Slice index 67, CT slice, 512x512 px

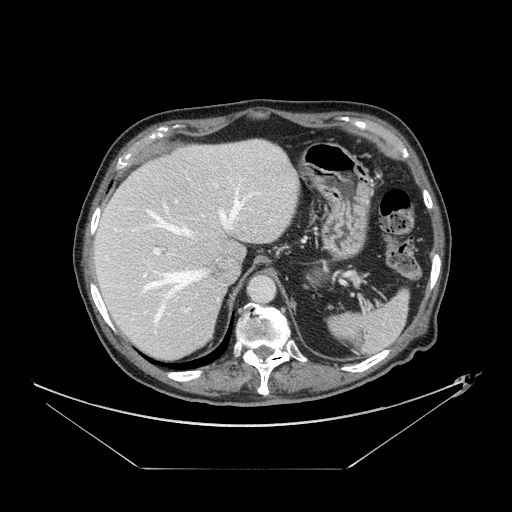
The pancreas is located at x1=350 y1=273 x2=357 y2=282.